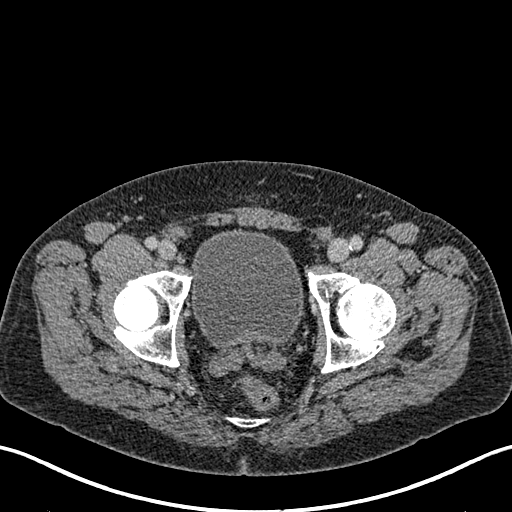

CT slice; Lower abdomen; 512x512 px

The urinary bladder is bounded by 191:229:303:341.